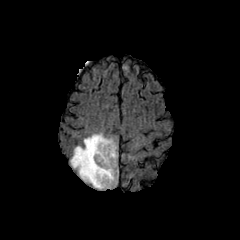
FLAIR MR.
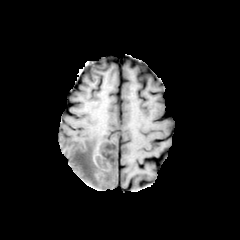
T1-weighted MRI.
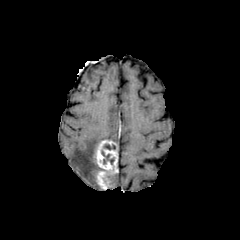
Post-contrast T1-weighted MR image.
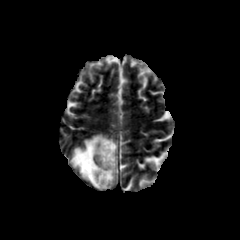
T2-weighted MR image of the same slice.
Head
Enhancing tumor: (x1=94, y1=139, x2=118, y2=189).
Edema: (x1=70, y1=133, x2=113, y2=188).